Slice 60/155 | Brain
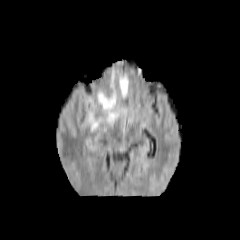
FLAIR MR.
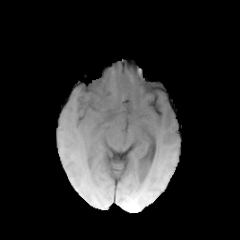
T1-weighted MR of the same slice.
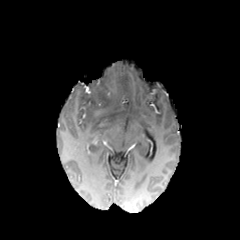
Same slice, post-contrast T1-weighted MRI.
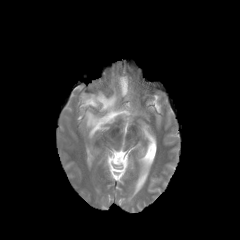
T2-weighted MR image.
The non-enhancing tumor core lies within bbox=[81, 80, 115, 108]. 2 edema regions appear at bbox=[85, 84, 127, 136]; bbox=[119, 75, 128, 98].